Slice index 29. Computed tomography. Liver.
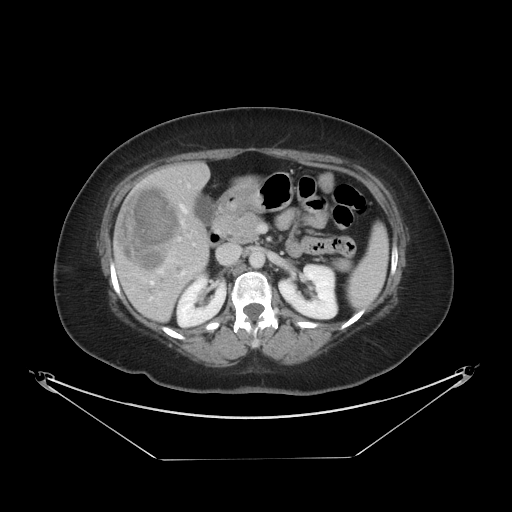
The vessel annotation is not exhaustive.
Liver tumor at [x1=116, y1=183, x2=180, y2=272].
Hepatic vessel at [x1=159, y1=270, x2=163, y2=272], [x1=192, y1=242, x2=195, y2=245], [x1=150, y1=281, x2=153, y2=284], [x1=180, y1=205, x2=186, y2=211], [x1=183, y1=225, x2=186, y2=227], [x1=177, y1=237, x2=181, y2=241].